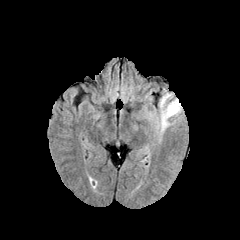
FLAIR MRI.
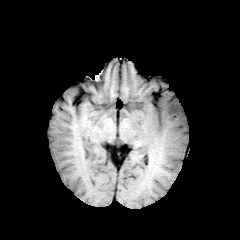
T1-weighted MR image of the same slice.
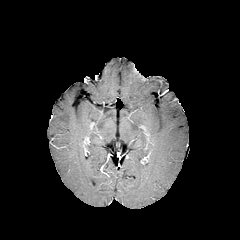
Same slice, post-contrast T1-weighted MR.
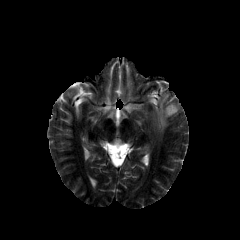
Same slice, T2-weighted MRI.
240x240 px; Brain
Edema = bbox=[142, 92, 182, 139].